Slice 62/155. Brain.
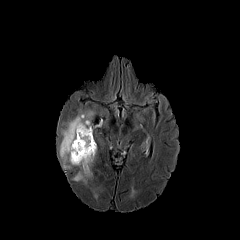
FLAIR MRI.
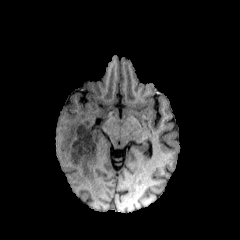
T1-weighted MRI.
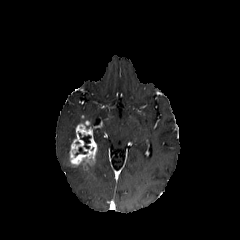
Post-contrast T1-weighted MRI.
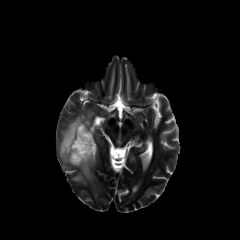
T2-weighted MR of the same slice.
edema:
  - left=57, top=106, right=98, bottom=184
enhancing_tumor:
  - left=69, top=121, right=97, bottom=171
non-enhancing_tumor_core:
  - left=81, top=135, right=91, bottom=148